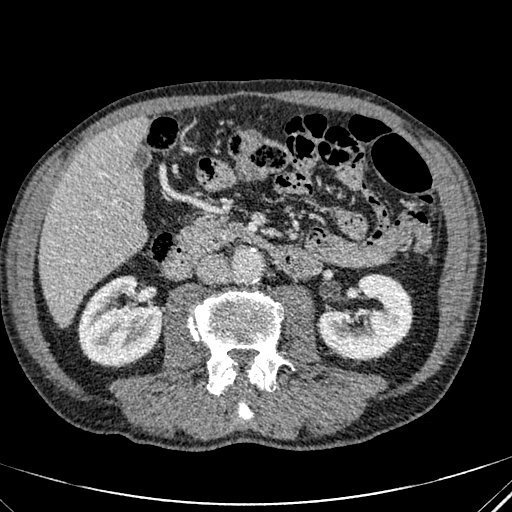

512x512. CT. Liver.

2 kidney regions are located at (left=320, top=275, right=411, bottom=358), (left=80, top=277, right=161, bottom=364). The liver is located at (left=39, top=117, right=146, bottom=325).